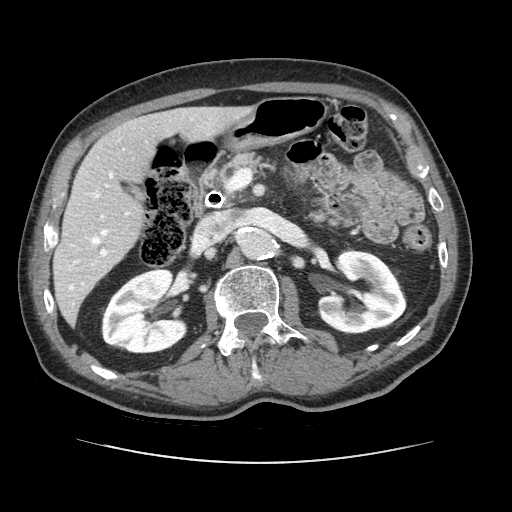
Computed tomography

pancreas:
  - [x1=220, y1=154, x2=264, y2=182]